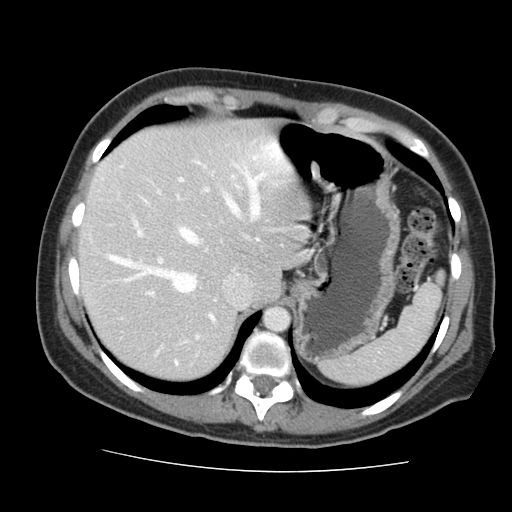 Liver, CT slice

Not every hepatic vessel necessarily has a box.
Most prominent 15 of 16 hepatic vessel regions: bounding box left=225, top=195, right=238, bottom=214; left=231, top=176, right=234, bottom=178; left=106, top=255, right=195, bottom=292; left=203, top=188, right=207, bottom=191; left=236, top=186, right=240, bottom=189; left=158, top=258, right=161, bottom=262; left=209, top=315, right=213, bottom=320; left=240, top=171, right=264, bottom=218; left=133, top=220, right=141, bottom=236; left=252, top=143, right=285, bottom=168; left=255, top=239, right=257, bottom=241; left=175, top=361, right=176, bottom=364; left=196, top=162, right=201, bottom=165; left=179, top=179, right=182, bottom=181; left=147, top=292, right=153, bottom=295.